CT scan slice

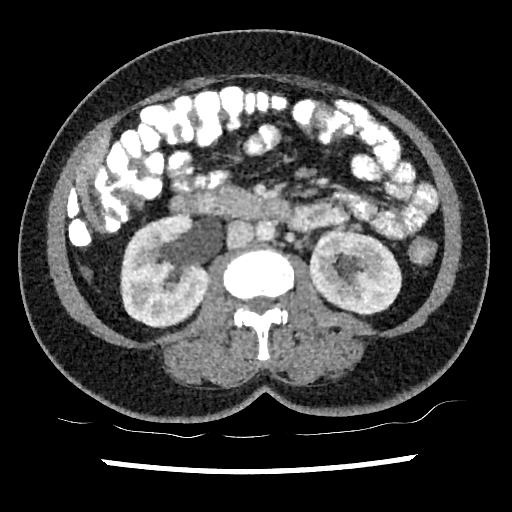

The liver appears at x1=76, y1=134, x2=109, y2=231. 2 kidney regions are located at x1=122, y1=215, x2=207, y2=326; x1=310, y1=232, x2=400, y2=313.